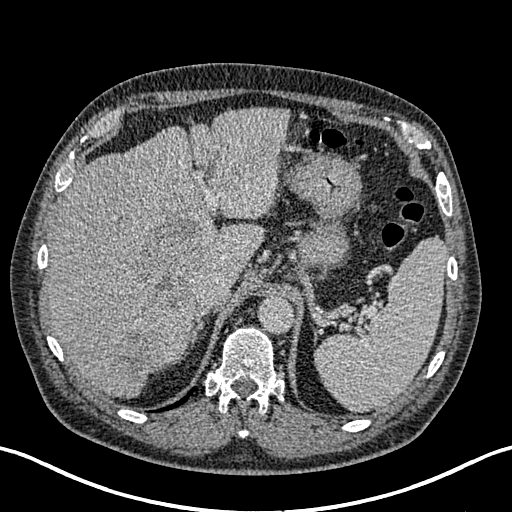
Liver. CT scan slice. Hepatic lesion = 227:150:265:184, 134:217:215:311, 198:190:204:202, 120:330:162:382.
Liver = 47:109:290:397, 186:272:205:286.